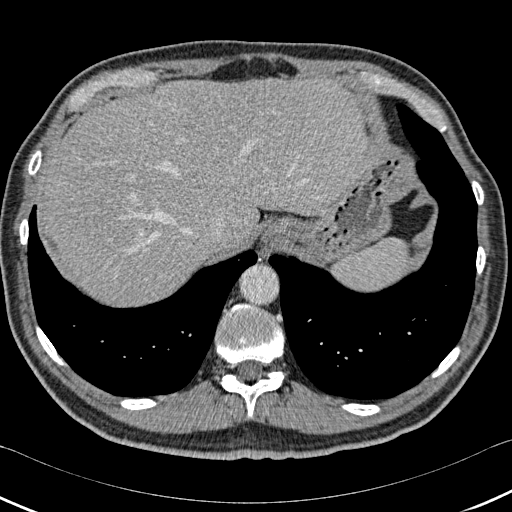
CT slice
Segmented structures:
- liver: (left=37, top=77, right=364, bottom=306)
- bone: (left=28, top=151, right=40, bottom=174), (left=472, top=181, right=483, bottom=204), (left=36, top=327, right=63, bottom=365), (left=476, top=246, right=485, bottom=274), (left=436, top=120, right=446, bottom=131), (left=221, top=372, right=283, bottom=417), (left=19, top=219, right=28, bottom=244), (left=432, top=347, right=459, bottom=377), (left=342, top=404, right=379, bottom=415), (left=216, top=304, right=283, bottom=363), (left=121, top=399, right=156, bottom=409)
- lung: (left=27, top=205, right=257, bottom=397), (left=268, top=99, right=477, bottom=403)